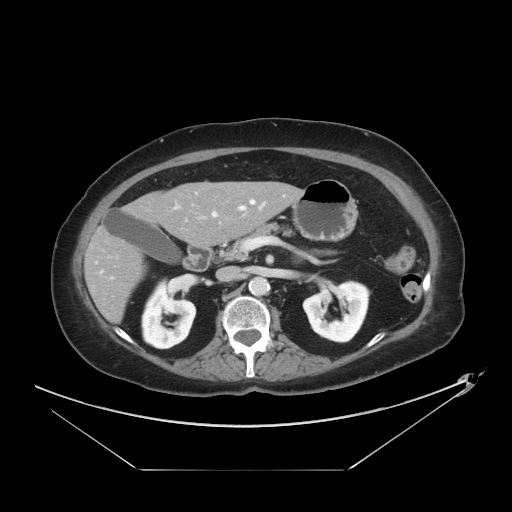
Computed tomography; 512x512 px; Liver

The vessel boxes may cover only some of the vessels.
7 hepatic vessel regions are bounded by left=259, top=202, right=265, bottom=209; left=239, top=206, right=245, bottom=210; left=199, top=217, right=203, bottom=218; left=101, top=270, right=102, bottom=272; left=250, top=200, right=254, bottom=204; left=174, top=204, right=178, bottom=208; left=212, top=212, right=216, bottom=216.